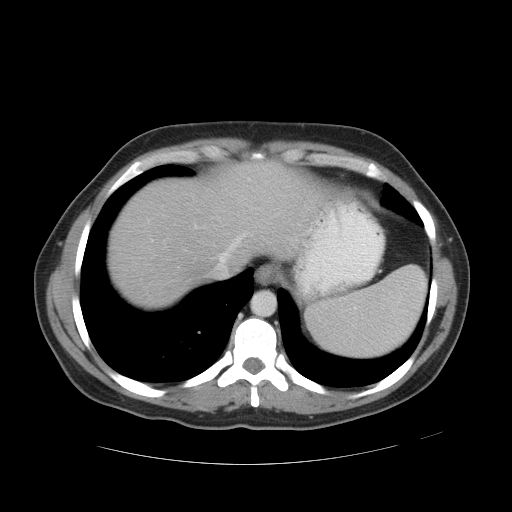 Computed tomography | Image size 512x512
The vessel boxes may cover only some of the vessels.
hepatic_vessel:
  - bbox(151, 240, 153, 241)
  - bbox(228, 237, 240, 250)
  - bbox(219, 253, 225, 261)